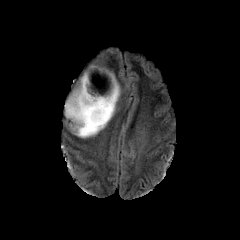
FLAIR MR.
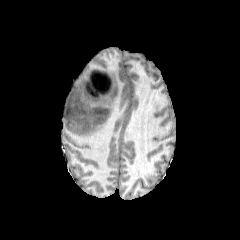
T1-weighted MRI of the same slice.
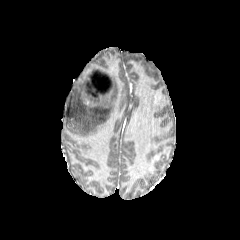
Post-contrast T1-weighted MR.
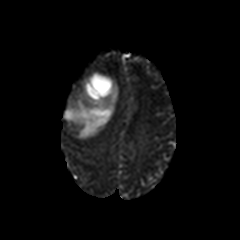
T2-weighted MR image.
Brain
Segmented structures:
- edema: [x1=64, y1=74, x2=119, y2=139]
- non-enhancing tumor core: [x1=94, y1=110, x2=105, y2=115]